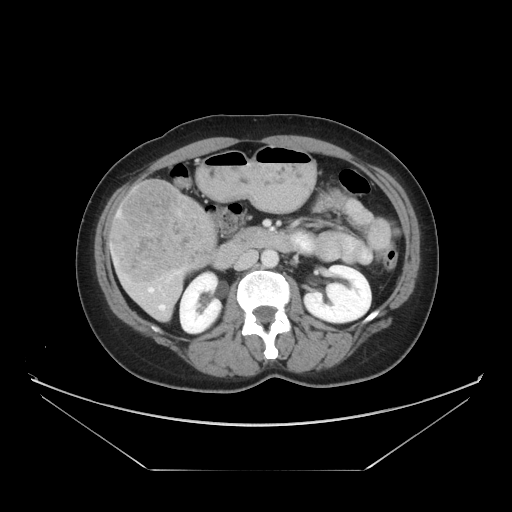 CT, Liver
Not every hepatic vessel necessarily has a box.
Annotated regions:
- liver tumor: l=109, t=180, r=215, b=289